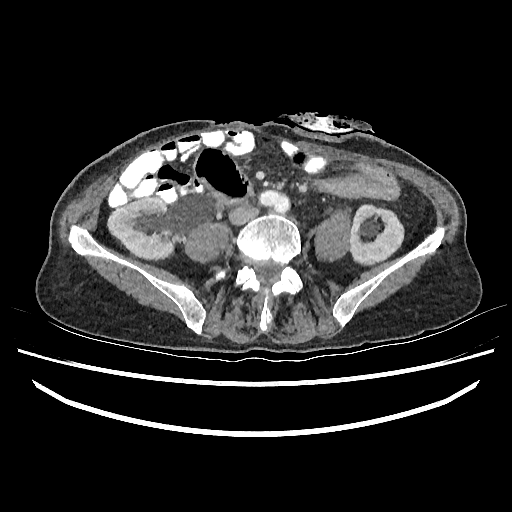

Abdomen. CT.
<segmentation>
  <kidney>rect(350, 205, 403, 263); rect(108, 197, 172, 258)</kidney>
</segmentation>